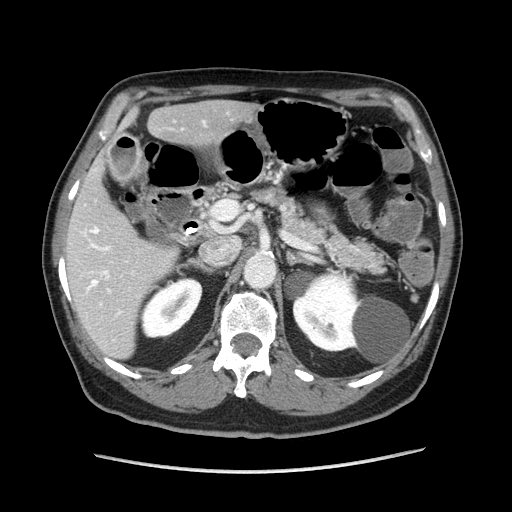 CT slice; Image size 512x512
Segmented structures:
- pancreas: bbox(252, 187, 383, 273)